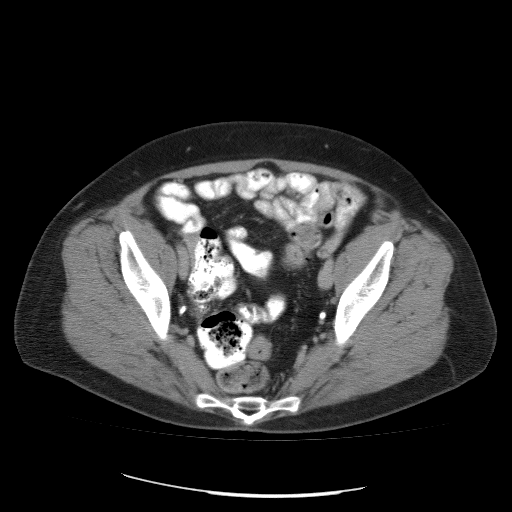
CT slice
Segmented structures:
- colon tumor: region(248, 337, 271, 360)